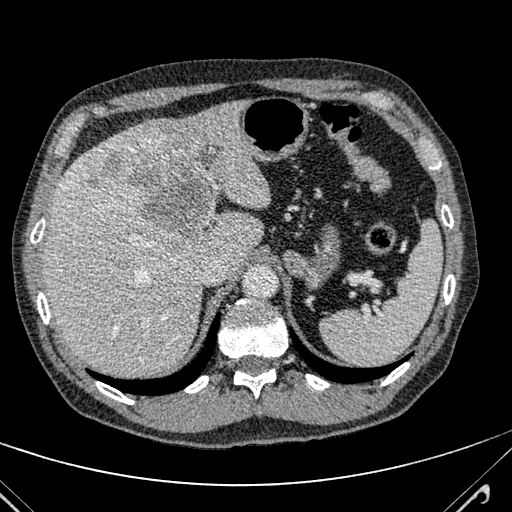 CT slice; Liver
Liver: 46:100:268:375.
Focal liver lesion: 129:145:221:241, 103:154:125:176, 88:181:98:188.